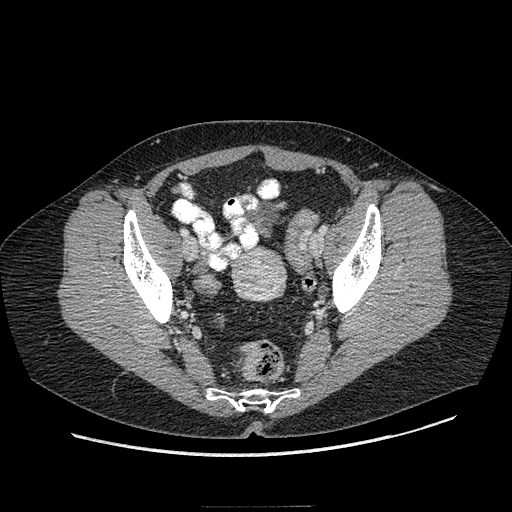

CT image
colon tumor: x1=242 y1=342 x2=263 y2=380